Slice index 33, 512x512, CT slice 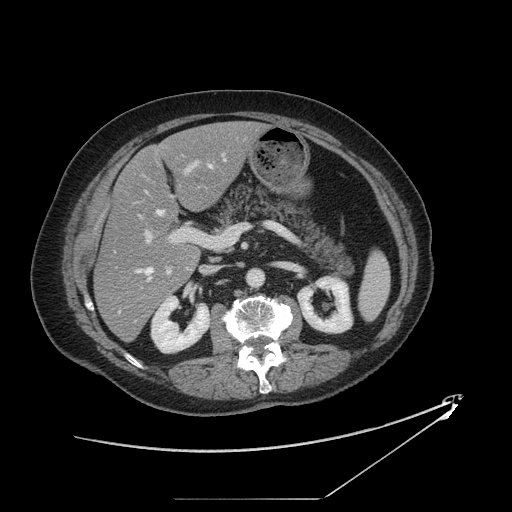

Pancreas at (215,183,356,279).